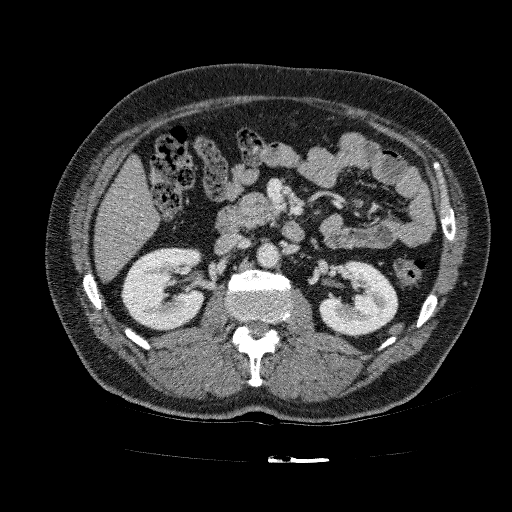
Liver; CT scan slice
Kidney: 320:262:397:334, 122:248:203:329.
Liver: 95:156:159:281.